FLAIR MRI.
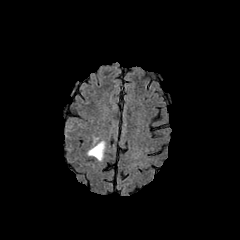
T1-weighted MR image.
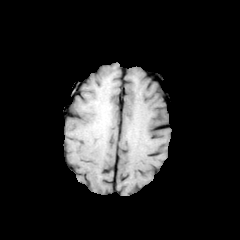
Post-contrast T1-weighted magnetic resonance.
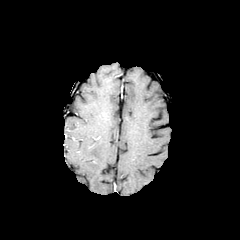
T2-weighted MRI.
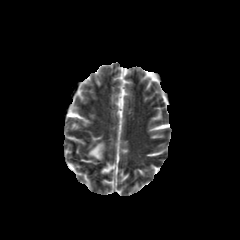
Image size 240x240 | Head
Findings:
* edema: bbox(87, 136, 105, 161)